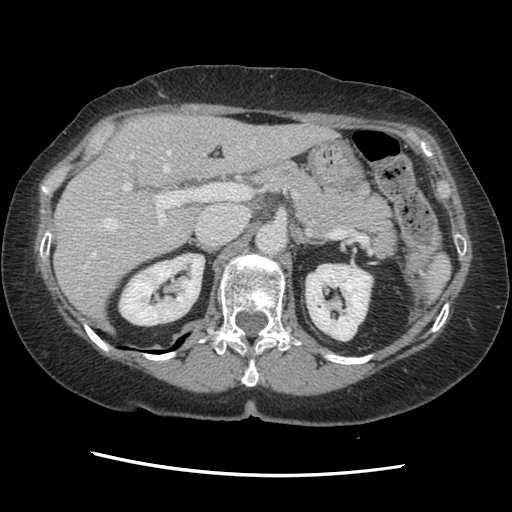

Image size 512x512. Abdomen. CT slice.
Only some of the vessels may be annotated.
11 hepatic vessel regions are bounded by box(109, 192, 111, 193); box(251, 146, 253, 147); box(167, 150, 170, 153); box(82, 263, 87, 269); box(123, 183, 130, 190); box(103, 218, 119, 230); box(132, 232, 133, 234); box(130, 153, 133, 157); box(156, 183, 242, 225); box(90, 252, 95, 258); box(163, 165, 169, 170).